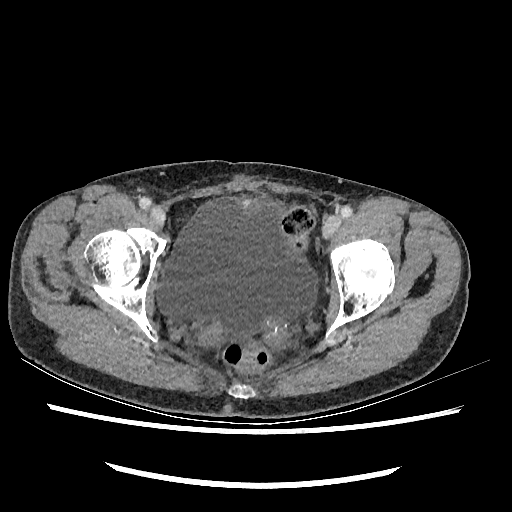
CT scan slice | 512x512 px
<segmentation>
  <urinary_bladder><box>156,196,317,343</box></urinary_bladder>
</segmentation>